CT; Image size 512x512; Image width 438 mm 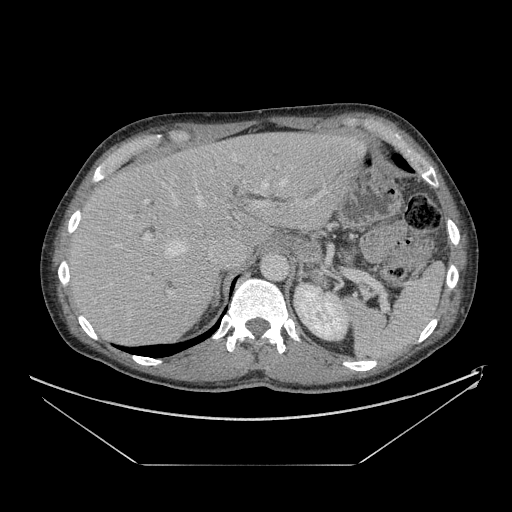 The pancreas appears at bbox(339, 247, 356, 264).